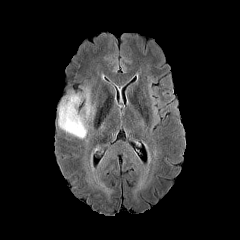
FLAIR MR image.
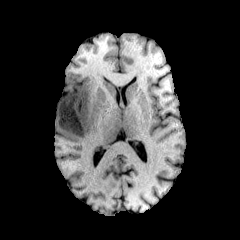
Same slice, T1-weighted magnetic resonance.
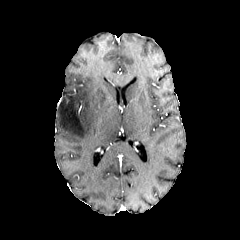
Post-contrast T1-weighted magnetic resonance of the same slice.
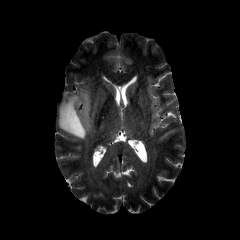
Same slice, T2-weighted MR.
- edema: 57 87 93 139